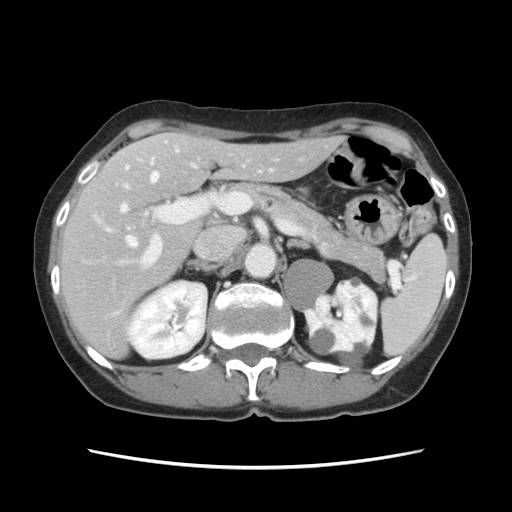
512x512, CT

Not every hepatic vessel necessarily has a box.
<segmentation>
  <hepatic_vessel>(140, 235, 160, 265), (150, 158, 153, 164), (175, 149, 177, 151), (125, 166, 128, 169), (106, 230, 109, 230), (192, 165, 195, 167), (120, 205, 127, 212), (127, 236, 136, 246), (151, 172, 157, 181)</hepatic_vessel>
</segmentation>